FLAIR MRI.
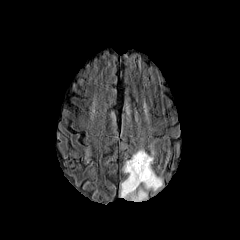
T1-weighted MR.
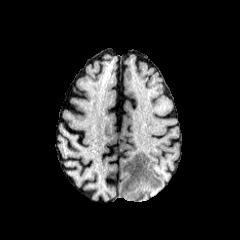
Post-contrast T1-weighted MR image.
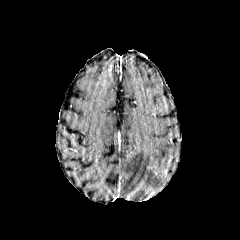
T2-weighted MR image.
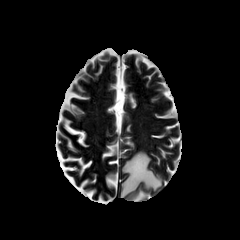
Brain.
• edema: {"x1": 118, "y1": 150, "x2": 161, "y2": 201}